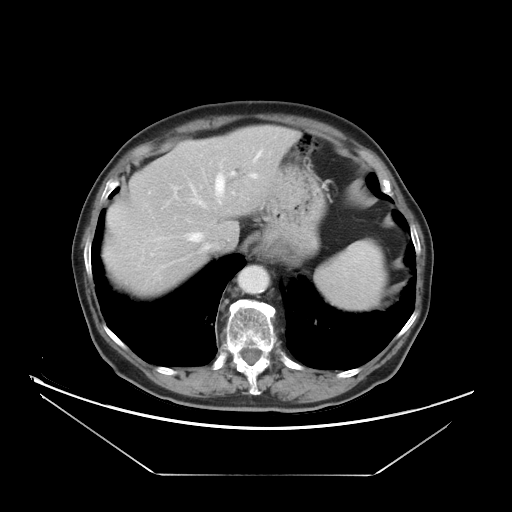

CT scan slice; Abdomen
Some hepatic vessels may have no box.
hepatic vessel: region(254, 153, 259, 160); region(190, 234, 199, 239); region(214, 173, 223, 197); region(190, 184, 205, 205); region(219, 201, 220, 202)